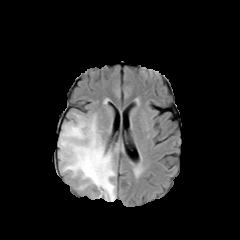
FLAIR MRI.
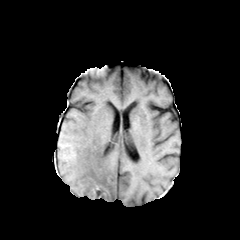
T1-weighted magnetic resonance.
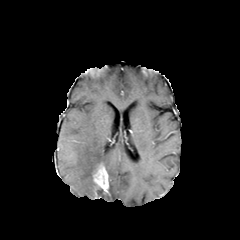
Same slice, post-contrast T1-weighted MR.
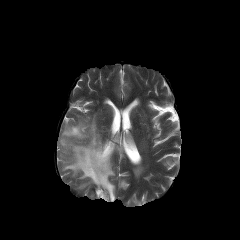
T2-weighted magnetic resonance.
Head
enhancing_tumor:
  - region(92, 164, 109, 193)
edema:
  - region(58, 115, 116, 201)
non-enhancing_tumor_core:
  - region(98, 187, 110, 196)